Image size 37x50. Slice index 34. MR. 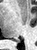

Posterior hippocampus: bounding box 15:40:19:42.